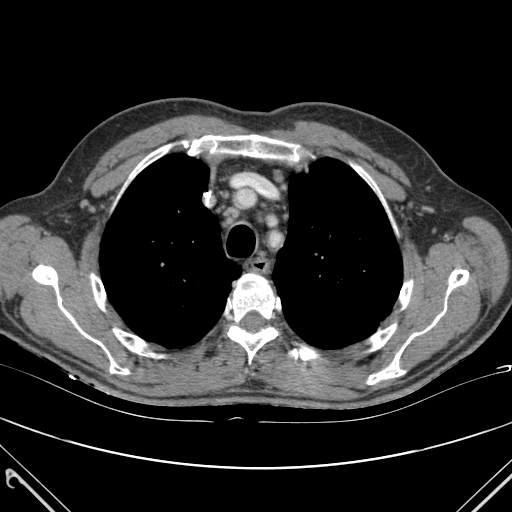 CT slice
{"lung": ["273, 158, 402, 348", "99, 154, 240, 348"], "bone": ["182, 135, 303, 161", "130, 144, 171, 178", "370, 324, 396, 350", "352, 164, 378, 191", "399, 280, 412, 309", "227, 326, 277, 362", "226, 274, 280, 321", "90, 274, 105, 310", "113, 329, 155, 356", "367, 269, 468, 384", "291, 347, 316, 359", "33, 265, 128, 374"]}